512x512 px. Abdomen. Computed tomography. 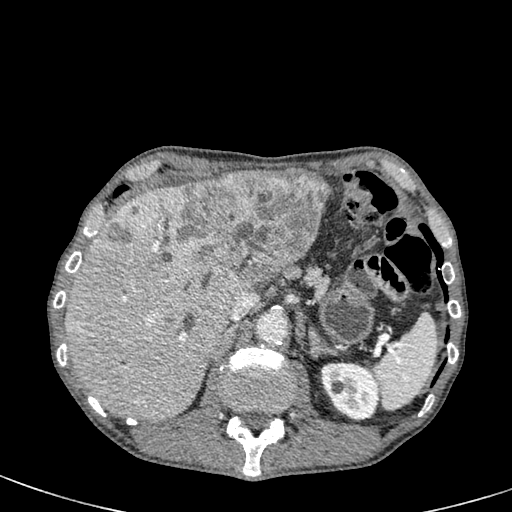

<segmentation>
  <liver>left=274, top=260, right=296, bottom=275; left=269, top=168, right=316, bottom=175; left=64, top=184, right=250, bottom=420</liver>
  <kidney>left=321, top=363, right=378, bottom=419</kidney>
  <focal_liver_lesion>left=165, top=316, right=174, bottom=324; left=107, top=223, right=132, bottom=242; left=177, top=170, right=331, bottom=287</focal_liver_lesion>
</segmentation>